Field of view 360 mm wide, 0.80 mm slice spacing. CT. Abdomen. Slice index 319.

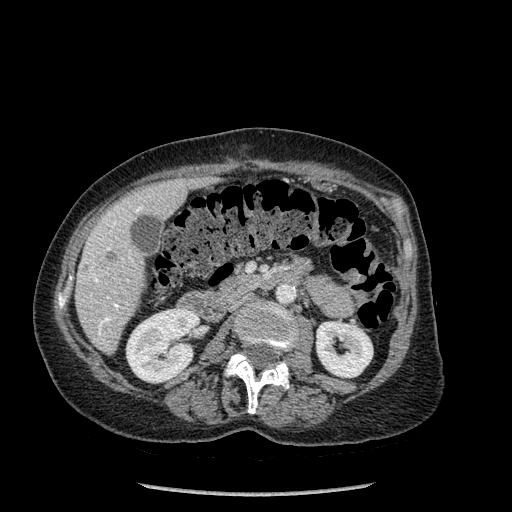
Kidney = rect(126, 309, 198, 382); rect(316, 322, 372, 377).
Bone = rect(234, 301, 298, 352); rect(225, 353, 288, 413); rect(58, 293, 65, 308).
Liver lesion = rect(104, 251, 117, 260).
Liver = rect(76, 176, 209, 352).